FLAIR magnetic resonance.
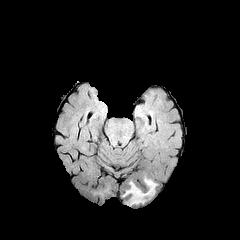
T1-weighted MR.
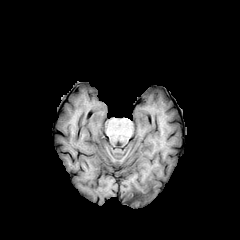
Post-contrast T1-weighted MR.
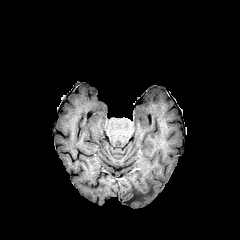
T2-weighted MR image.
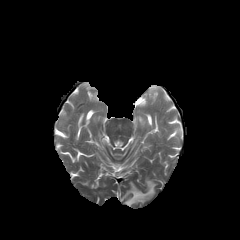
The edema appears at rect(123, 177, 157, 206).